Image width 351 mm | CT scan slice | Slice 294/588 | 512x512 px 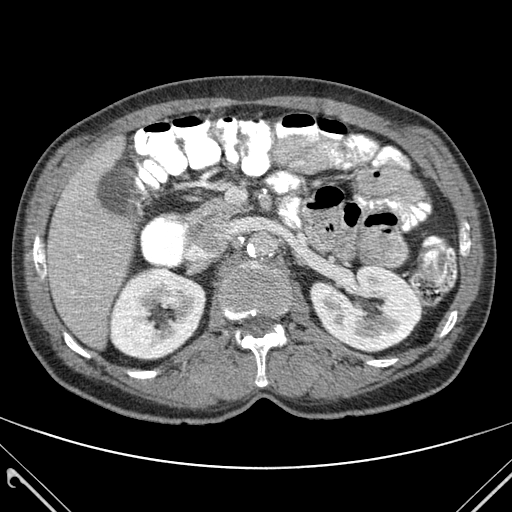 {"bone": ["[65, 333, 89, 357]", "[236, 325, 285, 386]", "[33, 235, 45, 276]", "[461, 224, 470, 253]", "[224, 265, 286, 318]", "[441, 311, 456, 335]", "[128, 371, 155, 378]", "[368, 359, 396, 366]"], "kidney": ["[111, 268, 204, 358]", "[311, 266, 420, 350]"], "liver": ["[47, 136, 133, 347]"]}